Heart. MR image. Field of view 400x400 mm. Slice 67 of 100.
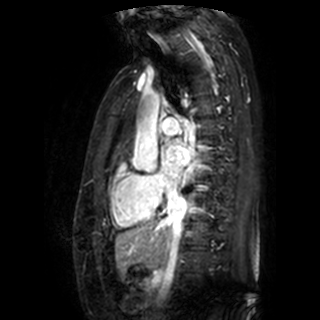

{"left_atrium": ["<bbox>163, 144, 191, 179</bbox>"]}